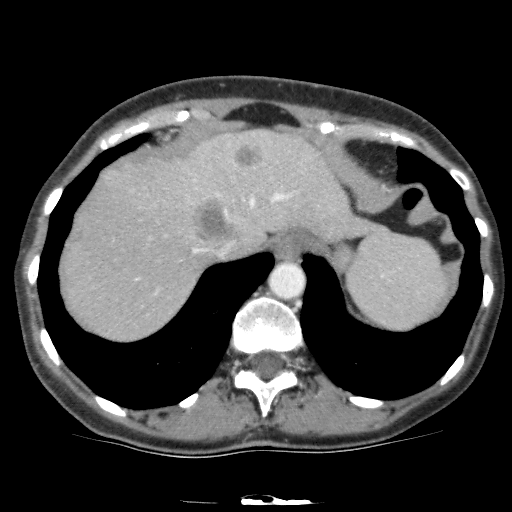
CT slice
liver:
  - {"x1": 61, "y1": 129, "x2": 378, "y2": 341}
focal_liver_lesion:
  - {"x1": 232, "y1": 143, "x2": 264, "y2": 168}
  - {"x1": 192, "y1": 198, "x2": 241, "y2": 244}